Abdomen, CT slice, Field of view 404x404 mm
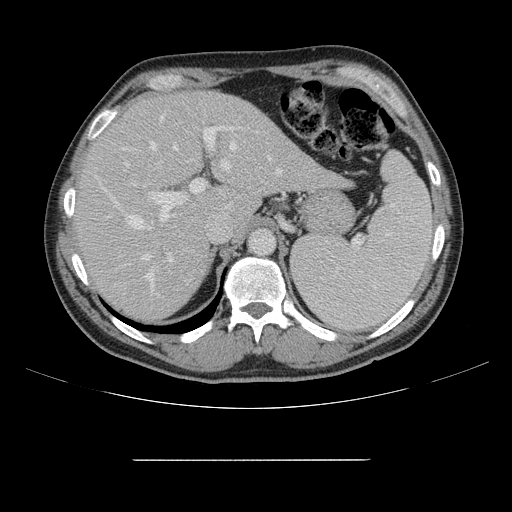 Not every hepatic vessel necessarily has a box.
Principal 15 of 20 hepatic vessel regions: bounding box x1=97, y1=177, x2=99, y2=182; x1=167, y1=252, x2=171, y2=260; x1=276, y1=169, x2=281, y2=172; x1=203, y1=126, x2=241, y2=147; x1=142, y1=255, x2=149, y2=260; x1=124, y1=162, x2=128, y2=165; x1=131, y1=182, x2=135, y2=185; x1=127, y1=215, x2=142, y2=228; x1=153, y1=192, x2=187, y2=222; x1=113, y1=199, x2=120, y2=207; x1=221, y1=159, x2=229, y2=168; x1=145, y1=274, x2=156, y2=294; x1=229, y1=142, x2=236, y2=149; x1=190, y1=179, x2=206, y2=192; x1=100, y1=183, x2=105, y2=190.